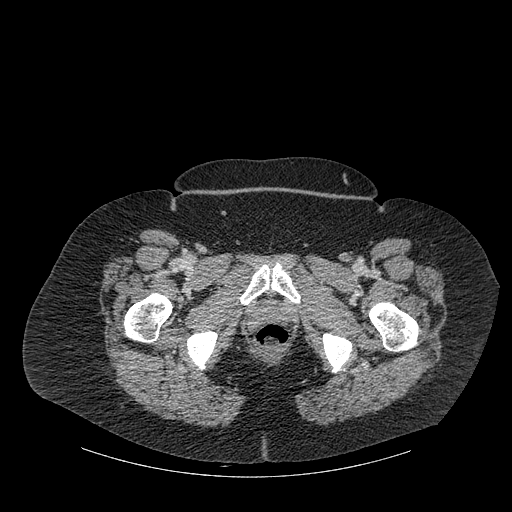
512x512 px, Computed tomography
5 bone regions are bounded by [323,333,351,372], [369,302,418,351], [124,293,172,342], [187,331,217,369], [240,263,300,304].